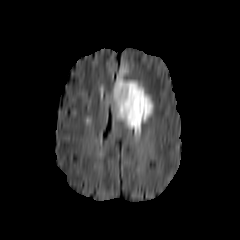
FLAIR MR.
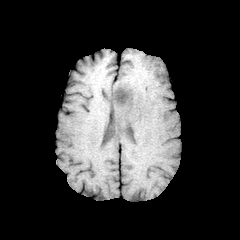
Same slice, T1-weighted MR.
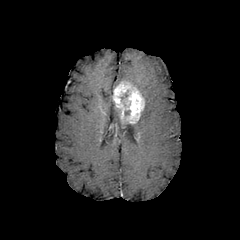
Post-contrast T1-weighted magnetic resonance.
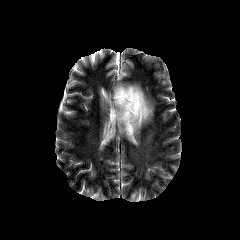
T2-weighted MRI of the same slice.
Head | 240x240 px
edema:
  - left=114, top=66, right=127, bottom=88
  - left=114, top=81, right=154, bottom=135
enhancing_tumor:
  - left=112, top=82, right=144, bottom=123